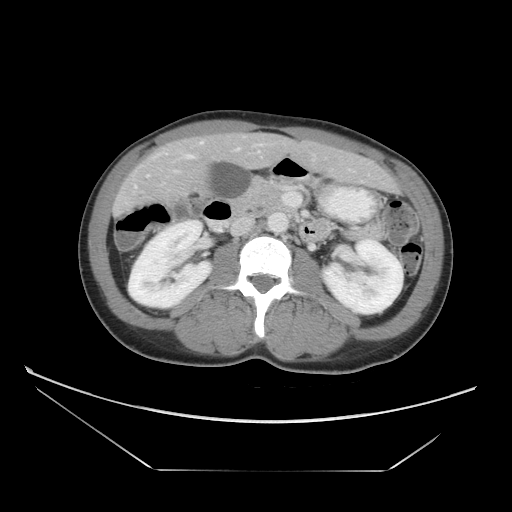 CT, 512x512 px, Liver

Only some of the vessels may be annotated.
Hepatic vessel: bounding box 237 147 240 150, 179 153 195 158.